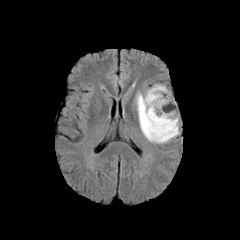
FLAIR MR image.
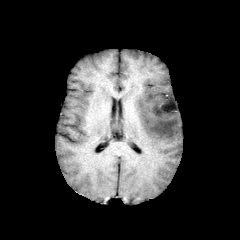
T1-weighted magnetic resonance.
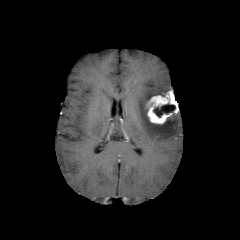
Post-contrast T1-weighted magnetic resonance.
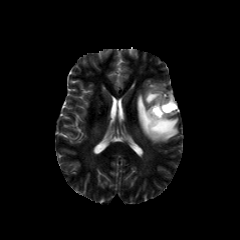
T2-weighted magnetic resonance.
Brain | Image size 240x240
{
  "non-enhancing_tumor_core": [
    "(154, 104, 175, 117)"
  ],
  "edema": [
    "(135, 83, 179, 143)"
  ],
  "enhancing_tumor": [
    "(145, 90, 178, 124)"
  ]
}